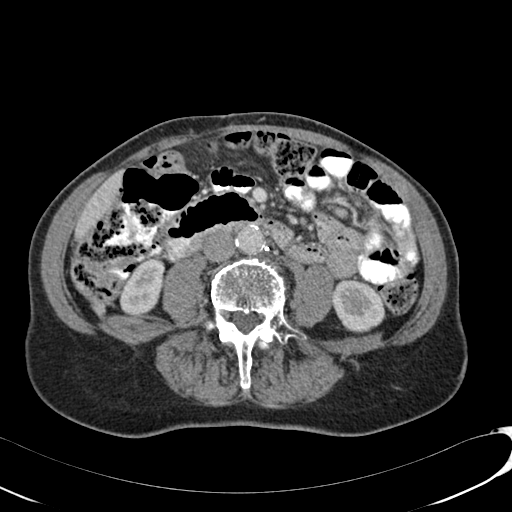
Image size 512x512. CT image. Liver.

{
  "liver": [
    "region(77, 171, 122, 238)"
  ],
  "kidney": [
    "region(121, 259, 163, 314)",
    "region(332, 281, 383, 330)"
  ]
}